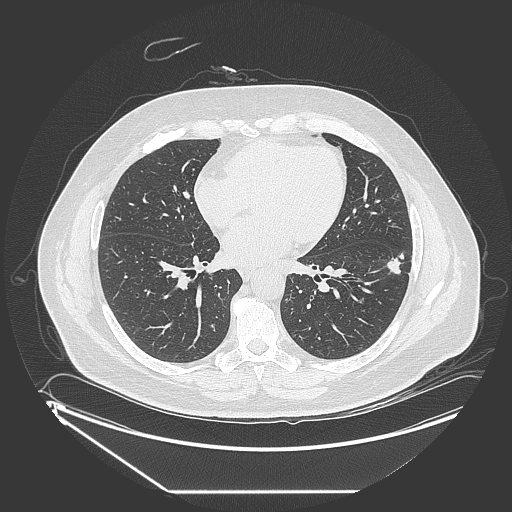
Chest. CT image. The lung tumor lies within region(387, 258, 400, 273).